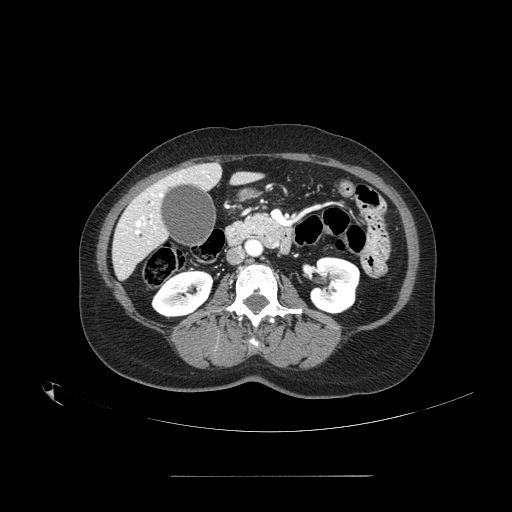
CT. Pancreas: bounding box bbox=[242, 214, 282, 247].